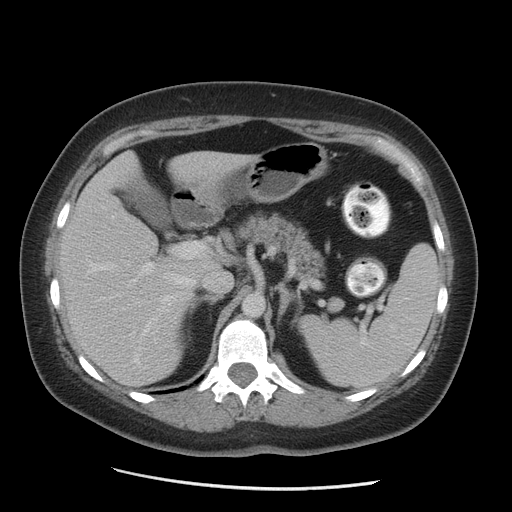

CT image; Abdomen
Liver = [59,154,218,385], [171,152,252,191].